Slice 32/38; MR

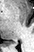
Posterior hippocampus: 8 41 14 43.